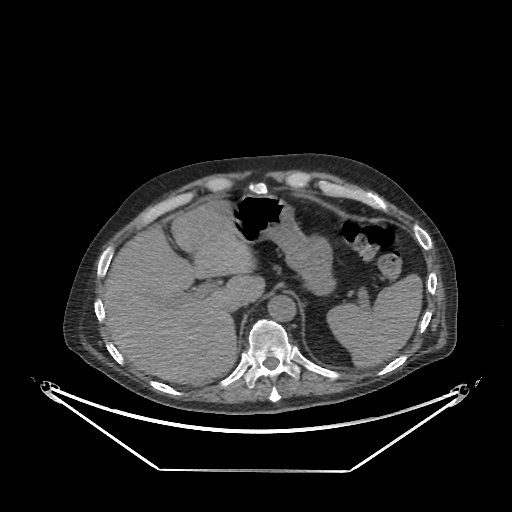
CT scan slice. 512x512.

liver:
  - region(99, 200, 264, 385)